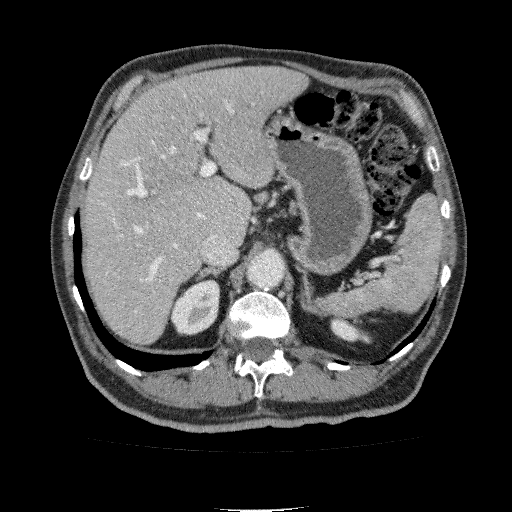 512x512 px; Computed tomography
Annotated regions:
* liver: l=85, t=68, r=309, b=342
* kidney: l=171, t=281, r=218, b=333; l=332, t=320, r=357, b=339